CT. Slice 68 of 537.
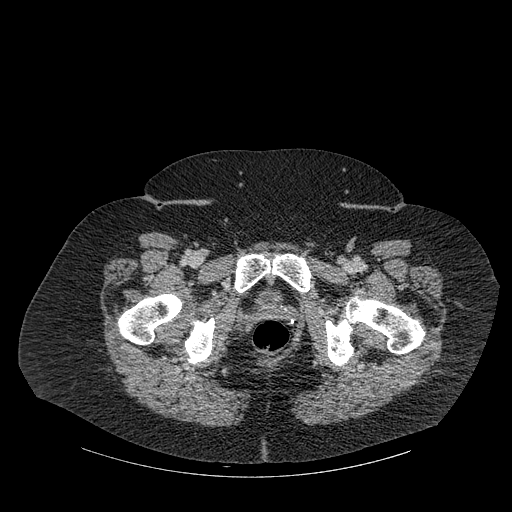
Bone = 118:294:181:344, 185:318:214:363, 235:254:311:292, 325:296:424:365.